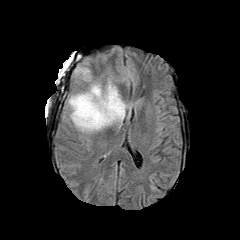
FLAIR MRI.
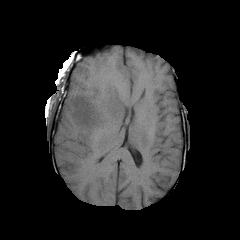
T1-weighted MRI.
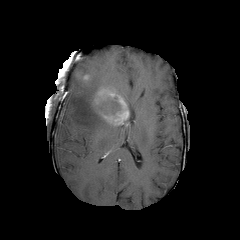
Post-contrast T1-weighted MR image.
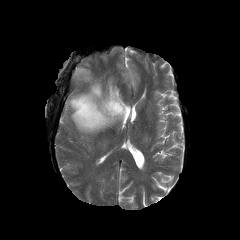
T2-weighted MR image of the same slice.
240x240
Findings:
• edema: box(66, 83, 110, 132); box(74, 65, 89, 76)
• non-enhancing tumor core: box(99, 97, 121, 115)
• enhancing tumor: box(91, 88, 128, 124)